FLAIR MR image.
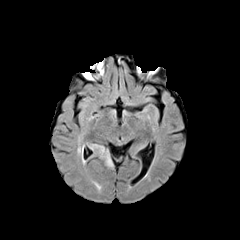
T1-weighted MR image.
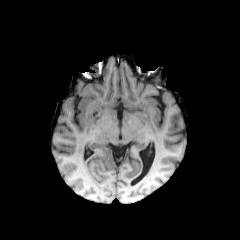
Post-contrast T1-weighted MR image.
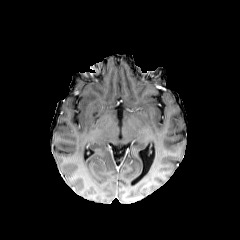
T2-weighted MRI.
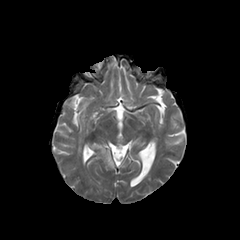
240x240 px
Edema — 77 145 85 164, 89 143 113 167.